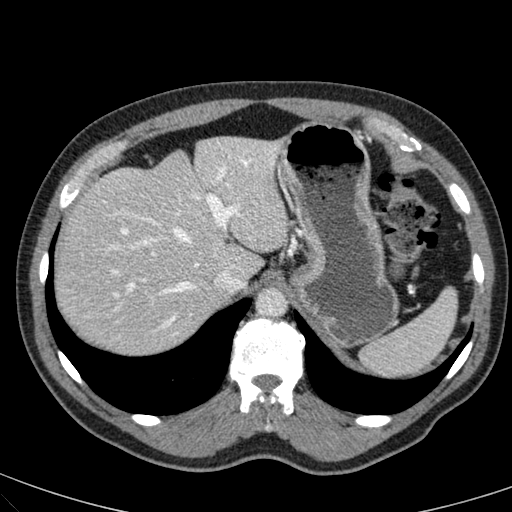

Image size 512x512 | Computed tomography

Liver: (57, 134, 286, 354).